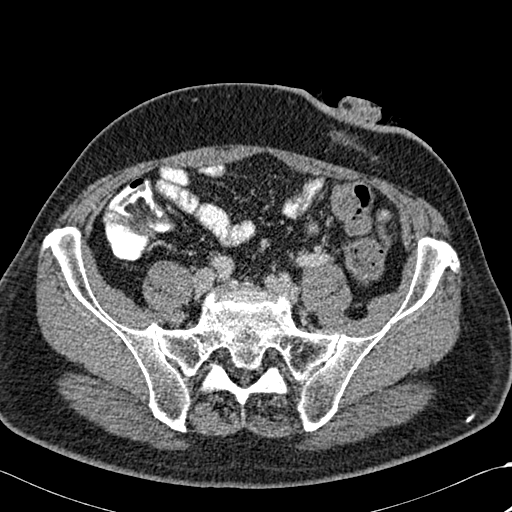 512x512 px; CT slice

bone: rect(43, 227, 458, 431)